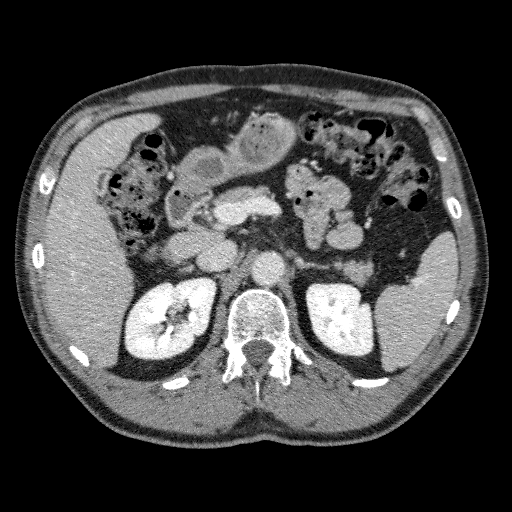 CT. Abdomen. Kidney: bounding box box(307, 284, 372, 354); box(126, 279, 215, 358).
Liver: bounding box box(44, 114, 158, 366); box(163, 230, 223, 258); box(148, 244, 158, 259).
Hepatic lesion: bounding box box(150, 245, 172, 259).